320x320 px. Magnetic resonance. Heart. Slice index 45.

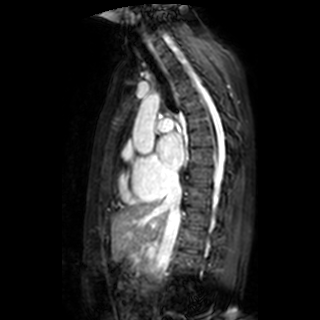 left atrium: {"x1": 157, "y1": 132, "x2": 184, "y2": 170}